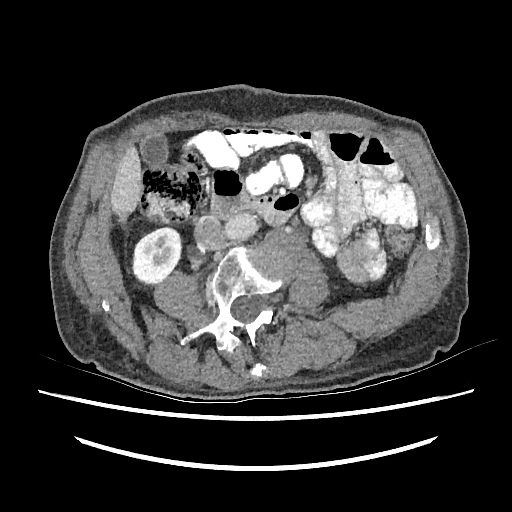

CT
liver lesion: box=[120, 212, 127, 221] | kidney: box=[133, 228, 180, 282] | liver: box=[110, 146, 141, 221]